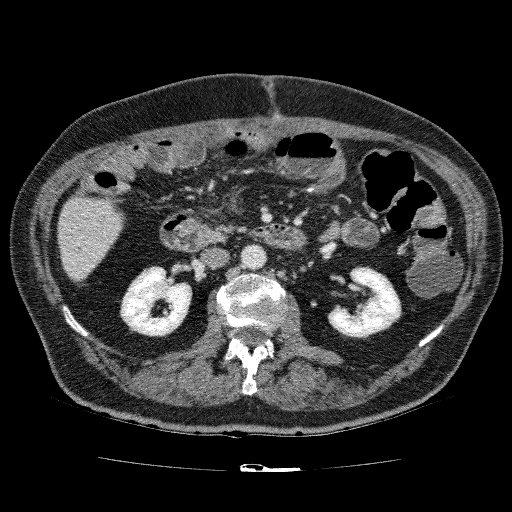

CT image, Liver
kidney: {"x1": 328, "y1": 267, "x2": 400, "y2": 337}, {"x1": 120, "y1": 267, "x2": 191, "y2": 335} | liver: {"x1": 57, "y1": 195, "x2": 124, "y2": 283}